CT slice | Lower abdomen | 512x512 px 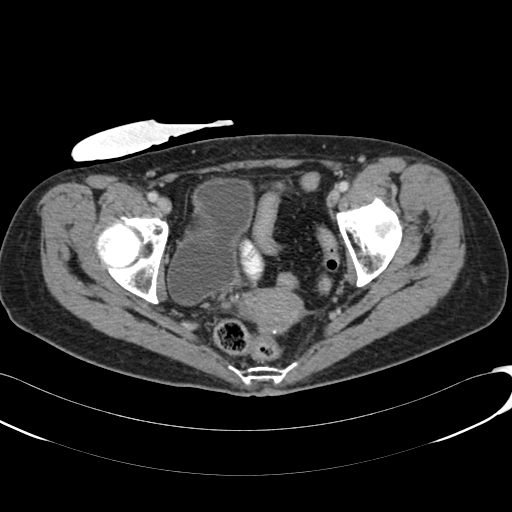
Urinary bladder: bounding box bbox=[167, 177, 260, 306].